240x240. Field of view 240 mm wide, 1.00 mm slice spacing. Head.
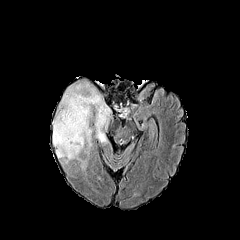
FLAIR magnetic resonance.
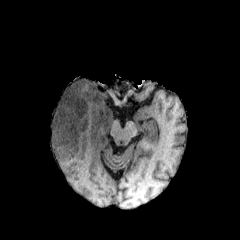
T1-weighted MR image.
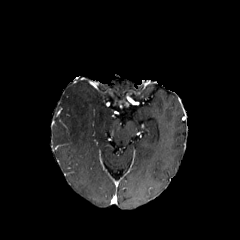
Post-contrast T1-weighted magnetic resonance.
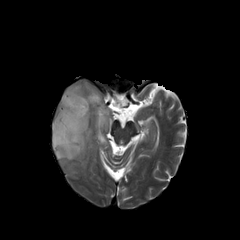
Same slice, T2-weighted MR image.
Segmented structures:
* edema: left=52, top=80, right=113, bottom=170